CT.

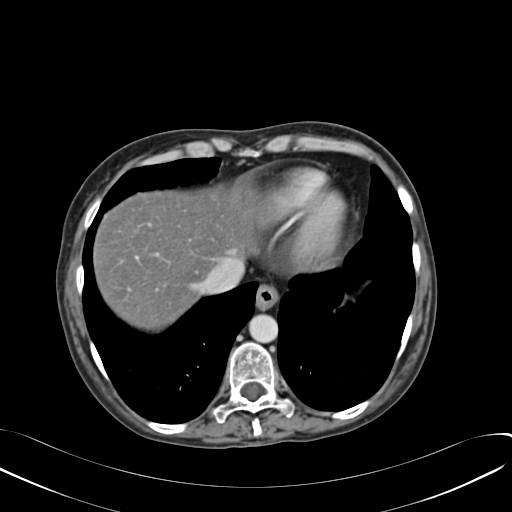
Annotated regions:
• liver: rect(94, 188, 255, 329)